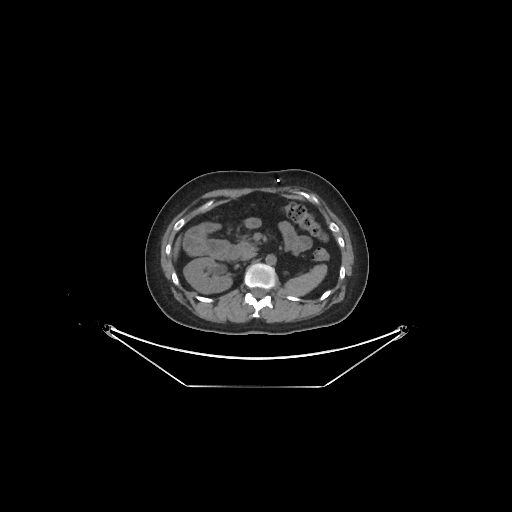

512x512 | CT image | Abdomen
The kidney is at (185, 256, 231, 293).